240x240 px | Image width 240 mm
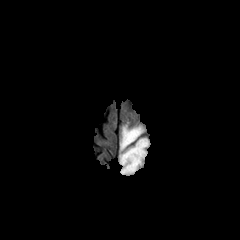
FLAIR MR.
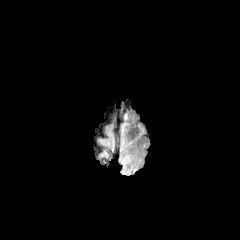
Same slice, T1-weighted magnetic resonance.
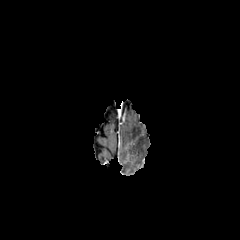
Post-contrast T1-weighted MR image.
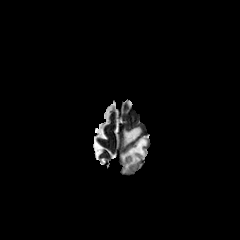
T2-weighted MR.
The edema lies within [120, 128, 149, 175].